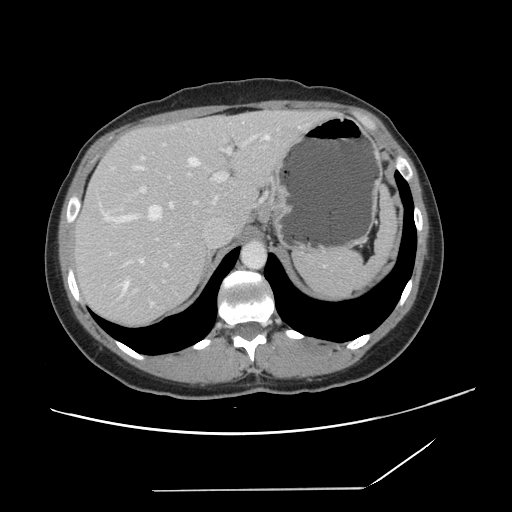 Computed tomography
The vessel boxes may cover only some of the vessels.
Annotated regions:
* hepatic vessel (most prominent 15 of 20): bbox(262, 135, 269, 139); bbox(163, 263, 166, 265); bbox(141, 157, 144, 159); bbox(125, 261, 130, 264); bbox(119, 281, 128, 292); bbox(189, 157, 199, 165); bbox(212, 173, 226, 180); bbox(243, 135, 258, 144); bbox(149, 205, 160, 219); bbox(139, 259, 143, 263); bbox(170, 202, 172, 207); bbox(134, 166, 143, 169); bbox(139, 188, 145, 192); bbox(102, 211, 134, 222); bbox(221, 148, 230, 153)